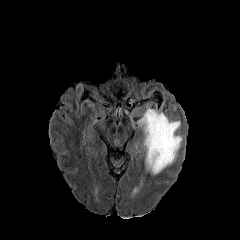
FLAIR MRI.
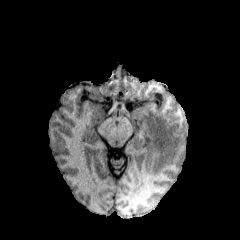
T1-weighted MR image.
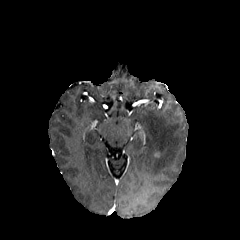
Same slice, post-contrast T1-weighted MR.
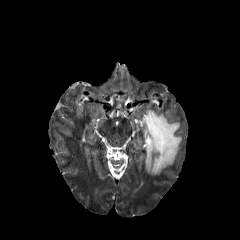
T2-weighted MR.
edema: 136,107,181,175